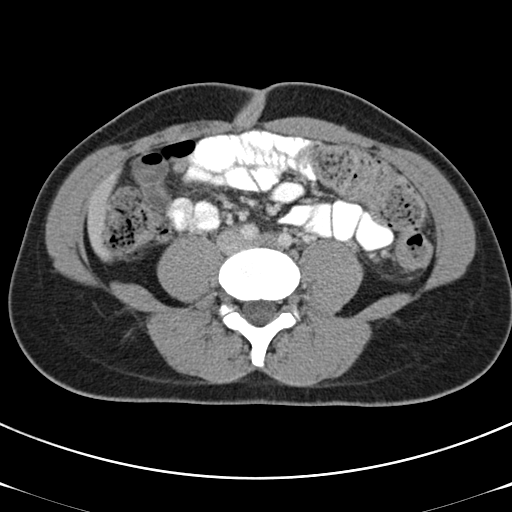
CT slice
Colon tumor: bounding box rect(396, 239, 433, 268).